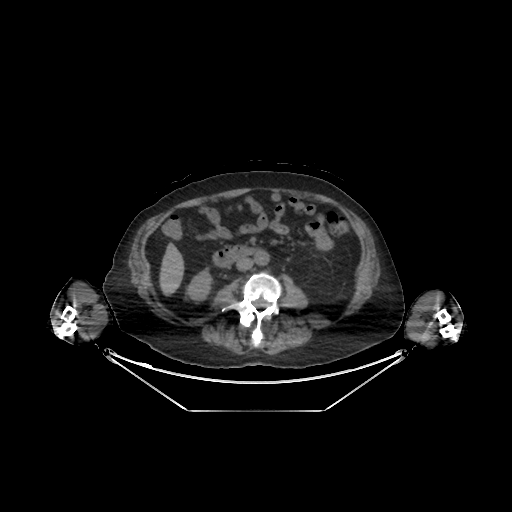

CT scan slice. 512x512 px.
The liver appears at 160,243,183,295. The kidney is bounded by 184,267,214,303.